FLAIR magnetic resonance.
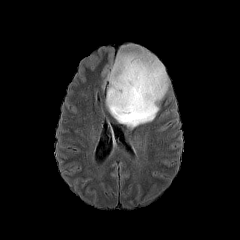
T1-weighted MR image.
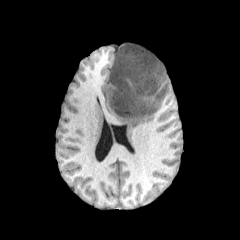
Post-contrast T1-weighted MR.
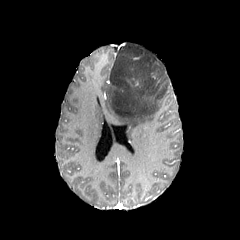
T2-weighted magnetic resonance.
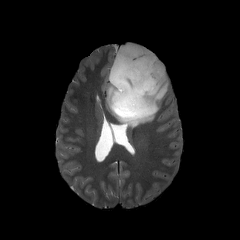
240x240.
The enhancing tumor is bounded by (x1=131, y1=77, x2=141, y2=85). The edema is located at (x1=104, y1=54, x2=169, y2=130).